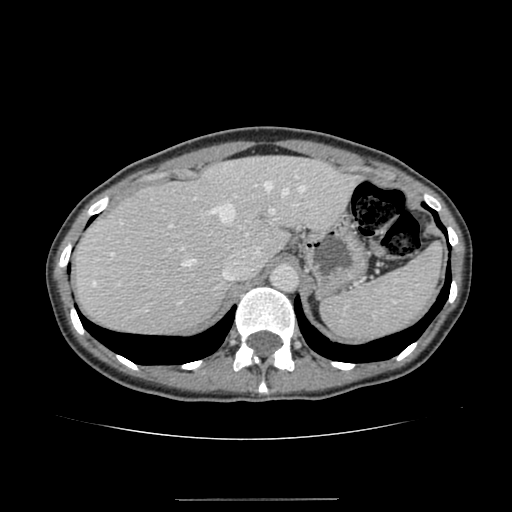 Abdomen. CT.

liver:
  - x1=76 y1=156 x2=360 y2=334